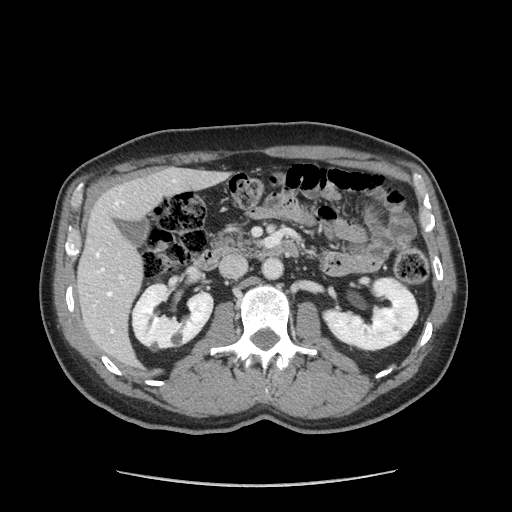 CT image | 512x512 px
pancreas:
  - (213,230,259,256)